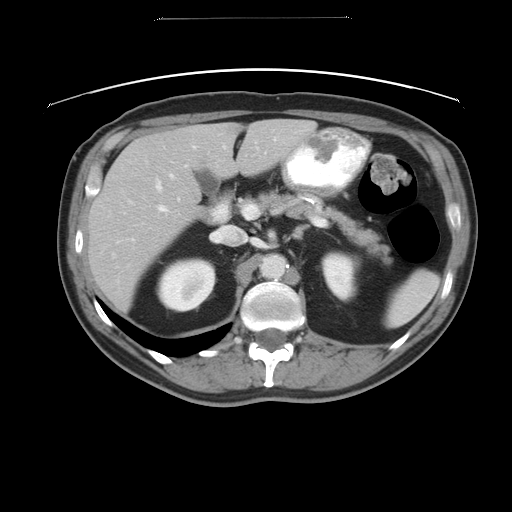
CT image, 512x512, Liver
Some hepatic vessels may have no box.
Hepatic vessel = 212, 227, 236, 240; 185, 164, 188, 166; 129, 200, 132, 202; 243, 204, 259, 220; 124, 212, 125, 213; 131, 238, 133, 239; 158, 204, 167, 211; 117, 278, 118, 280; 178, 197, 179, 199; 117, 240, 119, 242; 245, 237, 246, 239; 170, 173, 173, 177; 156, 179, 161, 190; 112, 253, 115, 257.